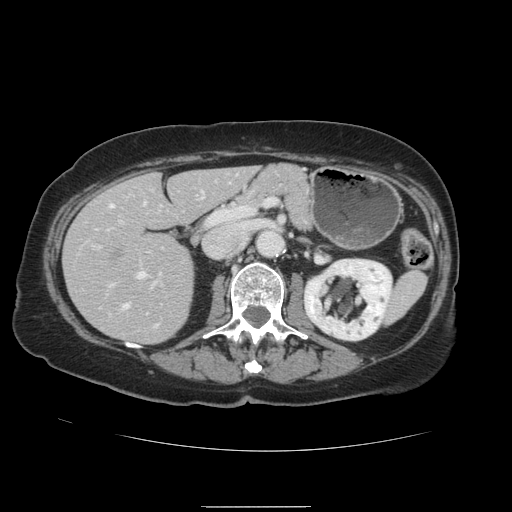

CT image. 512x512.

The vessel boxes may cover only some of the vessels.
Findings:
- hepatic vessel: box(108, 204, 112, 207); box(200, 191, 202, 198); box(120, 304, 127, 309); box(96, 247, 97, 248); box(109, 285, 111, 286); box(143, 202, 144, 204); box(136, 271, 144, 278)